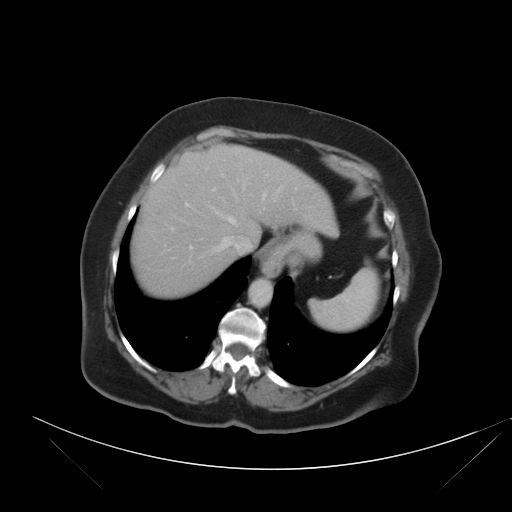 Liver | CT

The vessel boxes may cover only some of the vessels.
Hepatic vessel: bounding box l=272, t=187, r=282, b=201; l=262, t=193, r=265, b=198; l=205, t=168, r=207, b=169; l=266, t=174, r=268, b=175; l=213, t=187, r=216, b=190; l=293, t=202, r=294, b=204; l=170, t=227, r=174, b=231; l=263, t=208, r=264, b=209; l=214, t=234, r=251, b=252; l=189, t=246, r=191, b=248; l=214, t=209, r=236, b=224; l=185, t=203, r=192, b=207.